512x512, CT slice, Abdomen, Slice 426 of 841 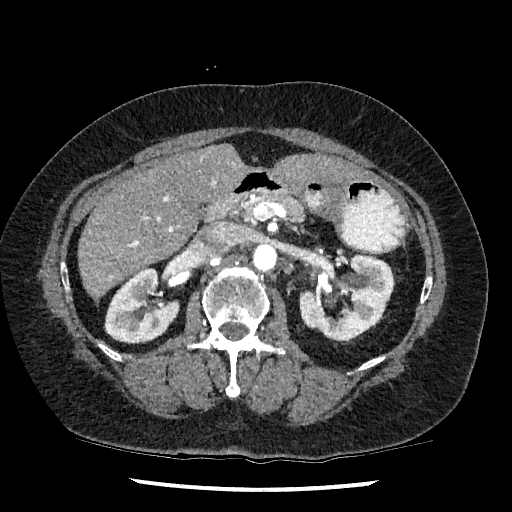
Kidney — <bbox>300, 255, 393, 340</bbox>, <bbox>105, 260, 187, 342</bbox>.
Liver — <bbox>274, 156, 369, 184</bbox>, <bbox>78, 144, 245, 298</bbox>.